Field of view 360x360 mm, Abdomen, CT scan slice, Slice 55/75 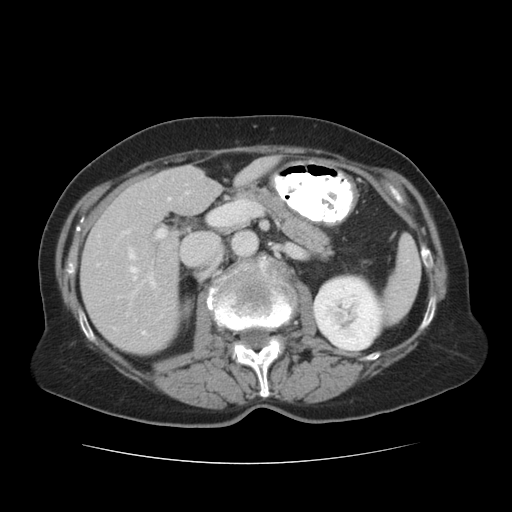 {
  "bone": [
    "x1=420, y1=305, x2=433, y2=329",
    "x1=78, y1=308, x2=94, y2=341",
    "x1=67, y1=264, x2=73, y2=276",
    "x1=208, y1=256, x2=294, y2=397",
    "x1=421, y1=248, x2=433, y2=268"
  ],
  "kidney": [
    "x1=314, y1=277, x2=382, y2=349"
  ],
  "liver": [
    "x1=81, y1=165, x2=224, y2=352",
    "x1=233, y1=155, x2=278, y2=185"
  ]
}